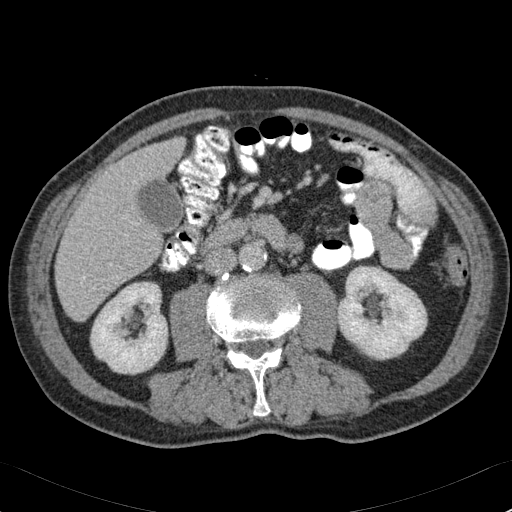
CT scan slice
The liver appears at (left=56, top=142, right=179, bottom=320). 2 kidney regions are located at (left=338, top=267, right=426, bottom=358), (left=91, top=282, right=167, bottom=373).